Head
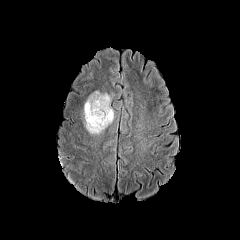
FLAIR MRI.
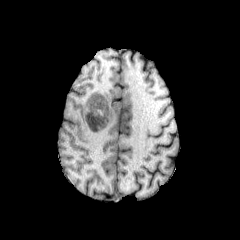
Same slice, T1-weighted MR image.
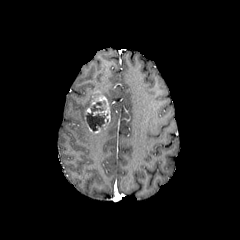
Post-contrast T1-weighted MR image of the same slice.
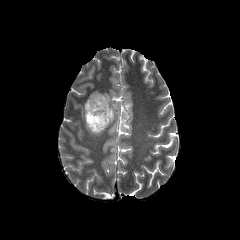
T2-weighted magnetic resonance.
edema:
  - (x1=83, y1=92, x2=100, y2=116)
enhancing_tumor:
  - (x1=90, y1=91, x2=110, y2=123)
non-enhancing_tumor_core:
  - (x1=85, y1=100, x2=108, y2=134)